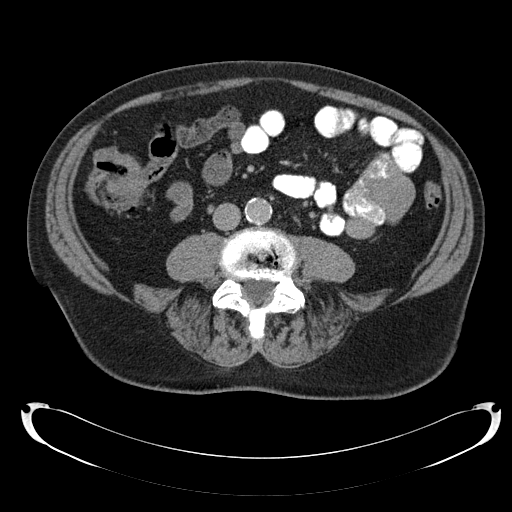 Image size 512x512 | CT slice

2 colon tumor regions are bounded by box(92, 146, 143, 209); box(86, 168, 105, 202).